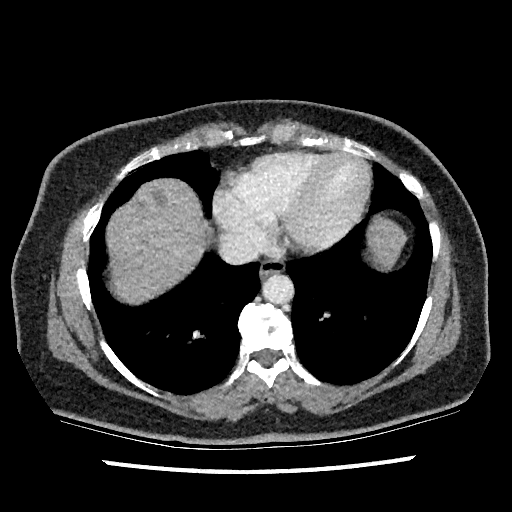

CT scan slice | 512x512 px
Annotated regions:
* liver: 368:221:405:263, 107:178:204:302
* hepatic lesion: 152:190:164:205, 138:202:146:210